Computed tomography
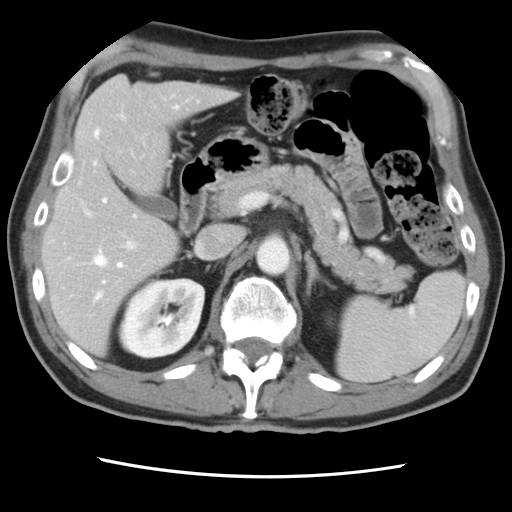 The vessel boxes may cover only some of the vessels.
Hepatic vessel at <box>95,130,98,136</box>, <box>127,242,135,248</box>, <box>94,161,96,164</box>, <box>103,280,105,282</box>, <box>94,250,106,265</box>, <box>134,215,136,216</box>, <box>118,262,122,266</box>, <box>104,199,106,201</box>, <box>85,209,91,215</box>, <box>174,106,178,108</box>, <box>95,292,101,299</box>.